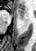 MR, Hippocampus
The anterior hippocampus appears at x1=16, y1=9, x2=24, y2=18.